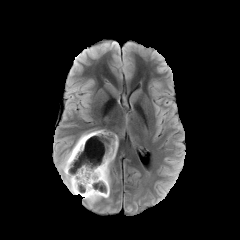
FLAIR MR image.
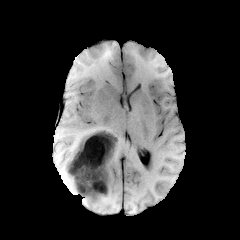
Same slice, T1-weighted MRI.
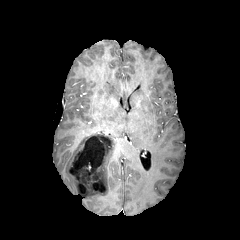
Post-contrast T1-weighted MRI of the same slice.
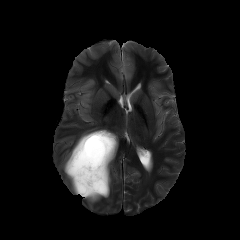
T2-weighted MR of the same slice.
240x240.
The enhancing tumor is bounded by [82, 130, 102, 137]. 3 edema regions appear at [62, 144, 77, 192], [82, 194, 107, 202], [106, 158, 111, 187]. The non-enhancing tumor core lies within [66, 131, 115, 196].